Slice 37/73; Computed tomography

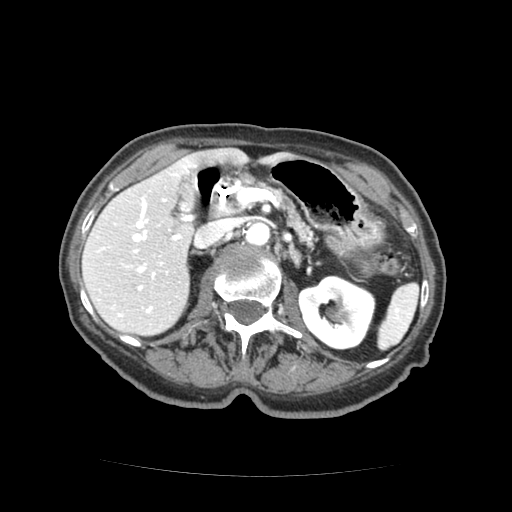 2 pancreas regions are bounded by l=211, t=197, r=243, b=218; l=255, t=183, r=314, b=245.